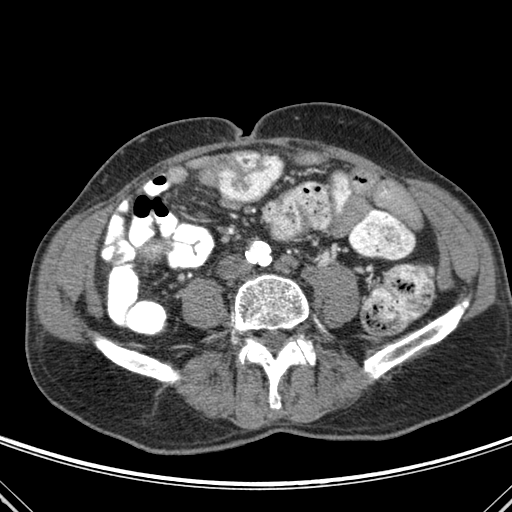
CT scan slice.

4 bone regions are bounded by bbox=[95, 337, 180, 382]; bbox=[239, 337, 315, 409]; bbox=[232, 275, 308, 333]; bbox=[364, 300, 468, 378].